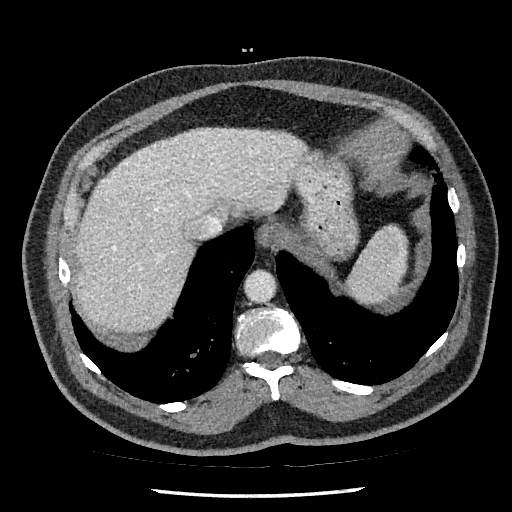 Computed tomography.
<segmentation>
  <liver>box(75, 129, 306, 332)</liver>
</segmentation>